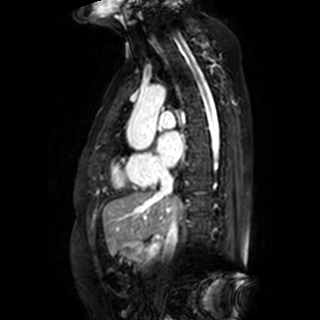

320x320, Magnetic resonance
Annotated regions:
* left atrium: [x1=156, y1=131, x2=182, y2=167]